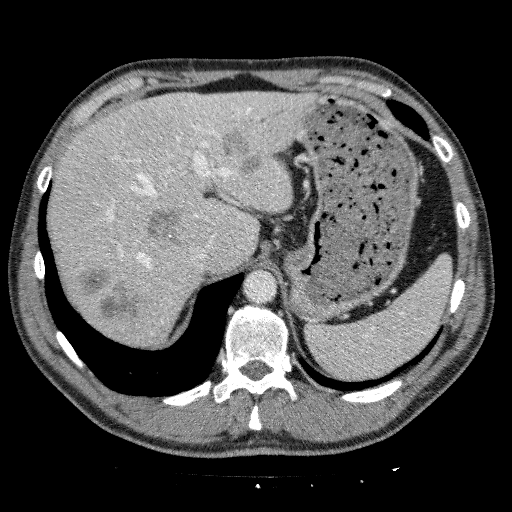 Abdomen | CT slice
liver lesion: {"x1": 98, "y1": 281, "x2": 149, "y2": 320}, {"x1": 75, "y1": 267, "x2": 112, "y2": 295}, {"x1": 221, "y1": 127, "x2": 250, "y2": 158}, {"x1": 240, "y1": 153, "x2": 263, "y2": 177}, {"x1": 141, "y1": 205, "x2": 188, "y2": 247} | liver: {"x1": 49, "y1": 90, "x2": 315, "y2": 345}